Image size 512x512, CT, Abdomen

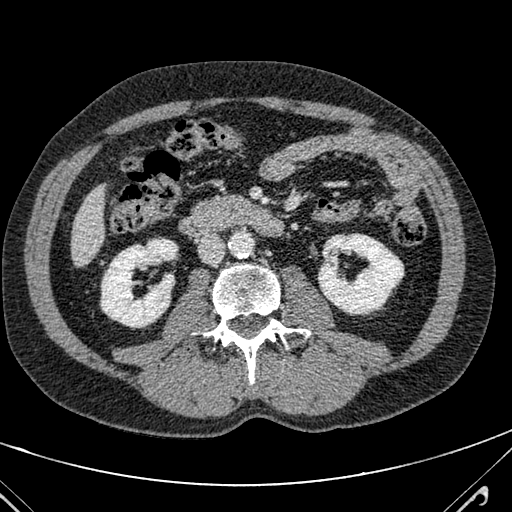
liver:
  - (72,188,105,263)